Slice index 389, Liver, CT slice

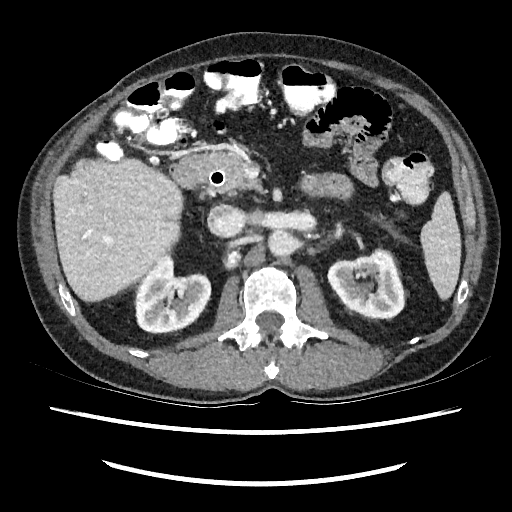
{"liver": ["<bbox>54, 159, 181, 300</bbox>"], "kidney": ["<bbox>328, 252, 403, 317</bbox>", "<bbox>136, 256, 210, 332</bbox>"]}